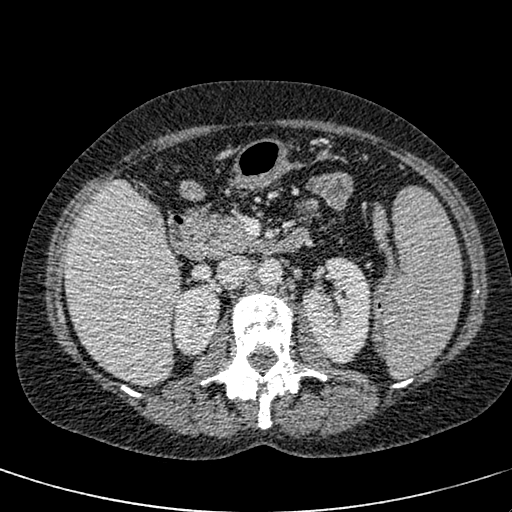 CT image
The focal liver lesion is bounded by [140, 204, 162, 229]. 2 kidney regions appear at [174, 288, 219, 350], [302, 258, 369, 363]. 2 liver regions are bounded by [62, 181, 180, 388], [218, 149, 231, 160].